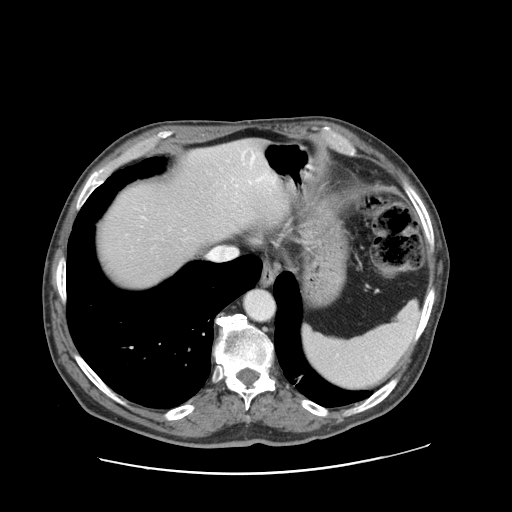

CT scan slice
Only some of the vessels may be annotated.
2 hepatic vessel regions are located at [x1=256, y1=176, x2=263, y2=181], [x1=251, y1=158, x2=253, y2=161].